Abdomen, Slice index 300, CT scan slice

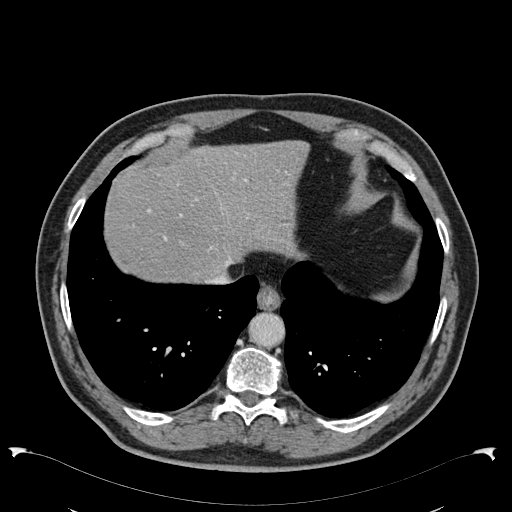

Liver: bounding box 106,140,309,282.